Brain. 240x240 px.
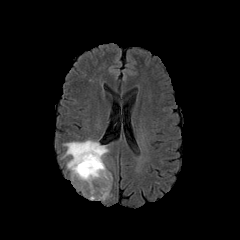
FLAIR MRI.
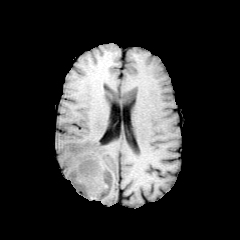
T1-weighted MR image of the same slice.
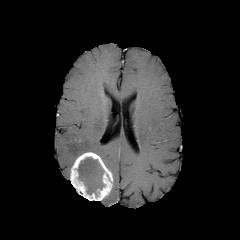
Post-contrast T1-weighted MRI.
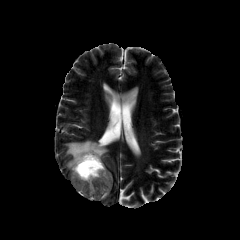
T2-weighted MRI of the same slice.
Non-enhancing tumor core = l=77, t=157, r=104, b=194.
Enhancing tumor = l=70, t=152, r=112, b=200.
Edema = l=62, t=139, r=108, b=170.